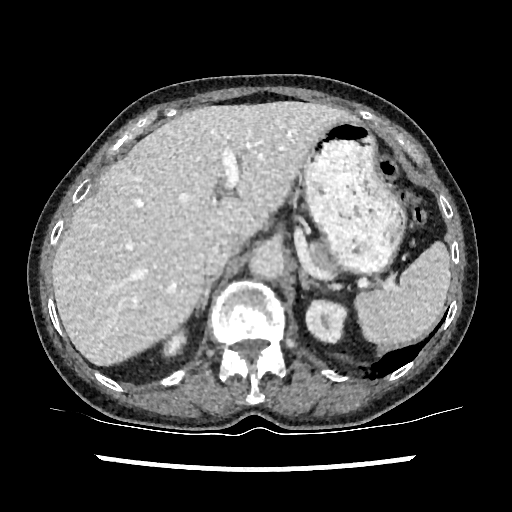 CT
• liver: (left=53, top=103, right=350, bottom=364)
• kidney: (left=337, top=309, right=343, bottom=324), (left=170, top=338, right=178, bottom=351)